FLAIR MR image.
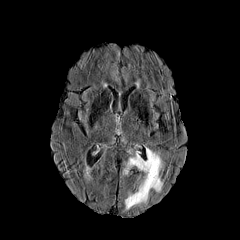
T1-weighted MR image.
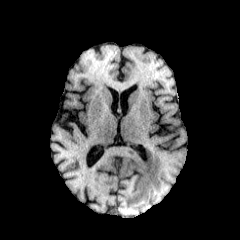
Post-contrast T1-weighted MRI.
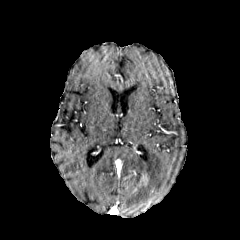
T2-weighted MRI.
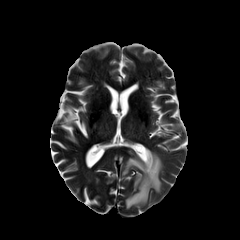
Brain | Image size 240x240
{"edema": ["x1=122, y1=148, x2=161, y2=209"]}